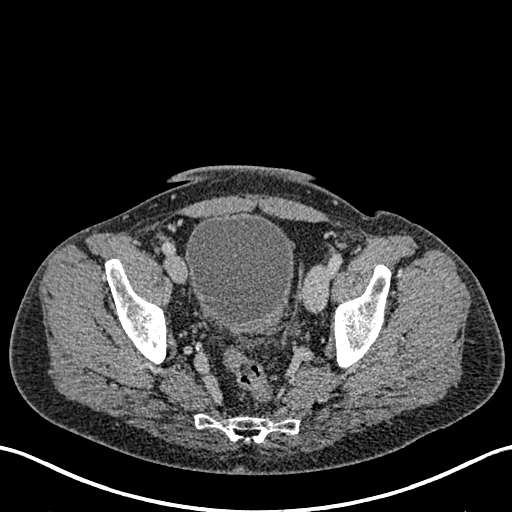

CT slice; Lower abdomen
Urinary bladder at region(185, 215, 293, 334).